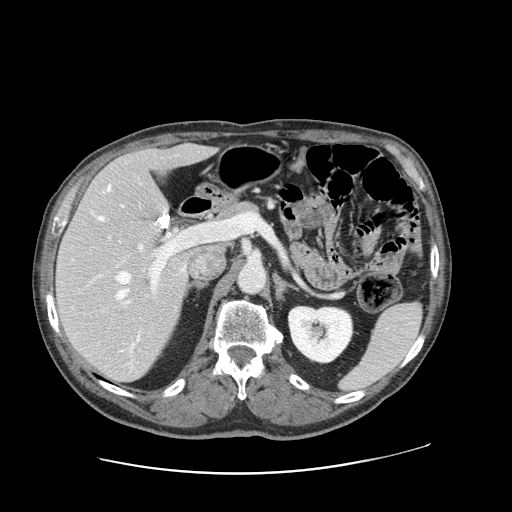
CT
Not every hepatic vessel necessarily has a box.
{"hepatic_vessel": ["(x1=107, y1=186, x2=110, y2=190)", "(x1=117, y1=272, x2=129, y2=282)", "(x1=131, y1=344, x2=133, y2=347)", "(x1=138, y1=246, x2=142, y2=250)", "(x1=152, y1=281, x2=156, y2=289)", "(x1=98, y1=216, x2=103, y2=220)", "(x1=117, y1=289, x2=128, y2=298)", "(x1=125, y1=301, x2=127, y2=302)"]}